CT scan slice | Slice 688/689 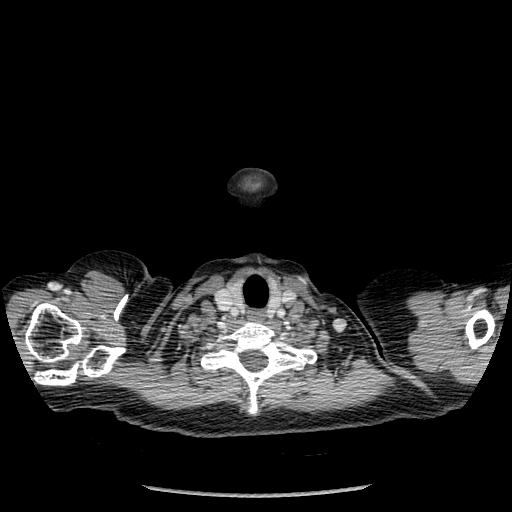

Annotated regions:
• bone: rect(35, 345, 125, 385); rect(466, 310, 494, 348); rect(25, 303, 84, 362); rect(193, 323, 317, 415)